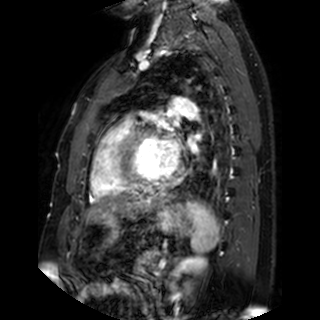 MRI
Left atrium = (left=188, top=136, right=196, bottom=150), (left=167, top=110, right=178, bottom=118), (left=168, top=140, right=177, bottom=158).